CT image | Slice 112 of 565

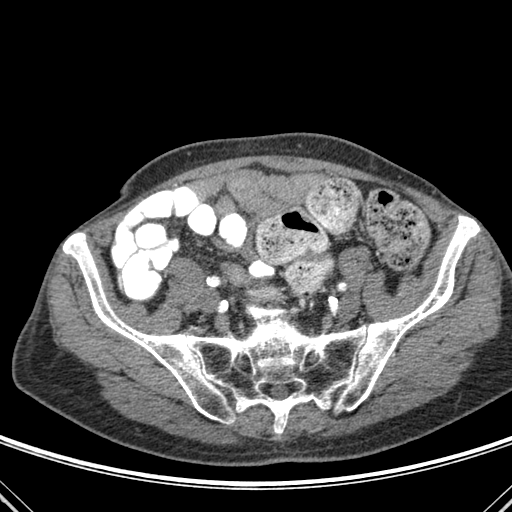

The bone is at left=63, top=215, right=479, bottom=433.